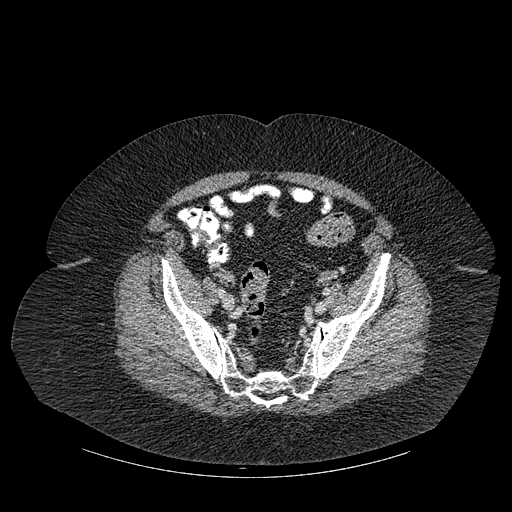 CT
Bone = 162 253 390 407.